CT, Abdomen, 512x512, Image width 500 mm
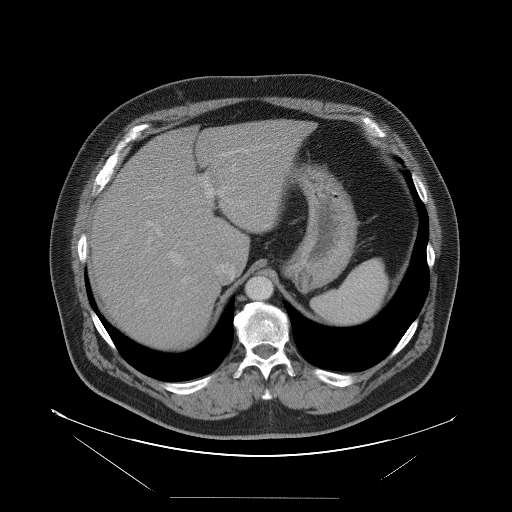

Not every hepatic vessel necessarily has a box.
9 hepatic vessel regions are located at bbox(201, 175, 207, 179); bbox(223, 151, 232, 155); bbox(141, 299, 147, 301); bbox(157, 230, 162, 235); bbox(206, 186, 224, 195); bbox(201, 182, 209, 186); bbox(202, 201, 204, 202); bbox(146, 221, 151, 225); bbox(170, 251, 180, 263).